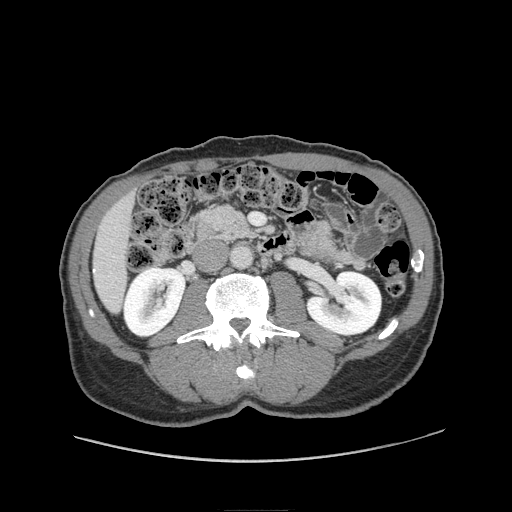

Computed tomography, Image size 512x512

Pancreas = box(201, 205, 255, 240).